Slice 28 of 155
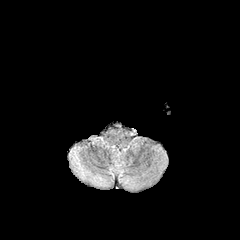
FLAIR MRI.
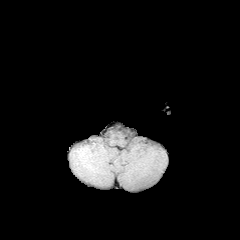
T1-weighted MRI.
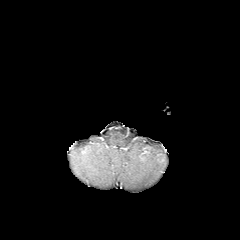
Post-contrast T1-weighted MRI.
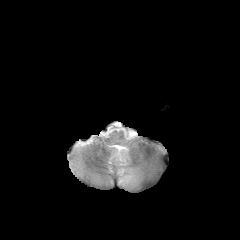
T2-weighted magnetic resonance.
<segmentation>
  <edema>box(107, 142, 137, 183)</edema>
</segmentation>